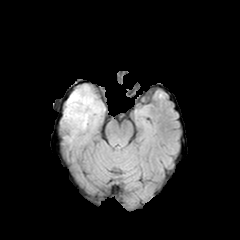
FLAIR MR.
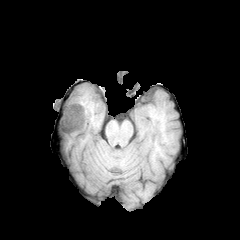
T1-weighted MR.
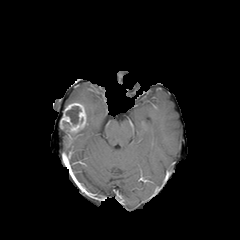
Same slice, post-contrast T1-weighted MRI.
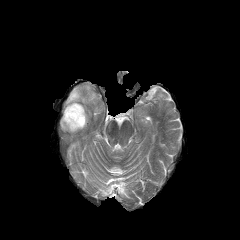
T2-weighted MR image of the same slice.
Brain, Image size 240x240
The enhancing tumor lies within (x1=59, y1=102, x2=87, y2=133). 2 edema regions are bounded by (x1=63, y1=132, x2=80, y2=147), (x1=65, y1=84, x2=105, y2=132). The non-enhancing tumor core is located at (x1=66, y1=106, x2=80, y2=123).